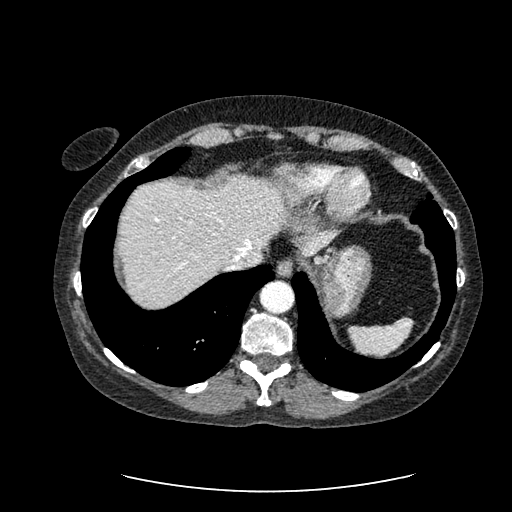

Liver, CT slice
{"liver": ["region(296, 229, 342, 256)", "region(121, 175, 285, 306)"]}